Brain | Slice 55/155 | Field of view 240x240 mm
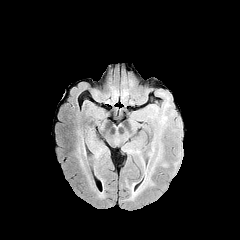
FLAIR magnetic resonance.
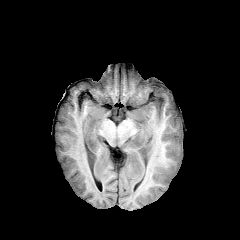
Same slice, T1-weighted MR image.
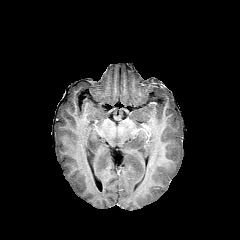
Post-contrast T1-weighted MR.
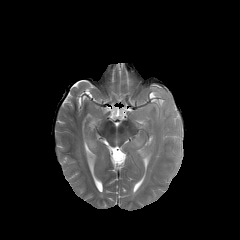
T2-weighted MR of the same slice.
* edema: l=90, t=138, r=103, b=159